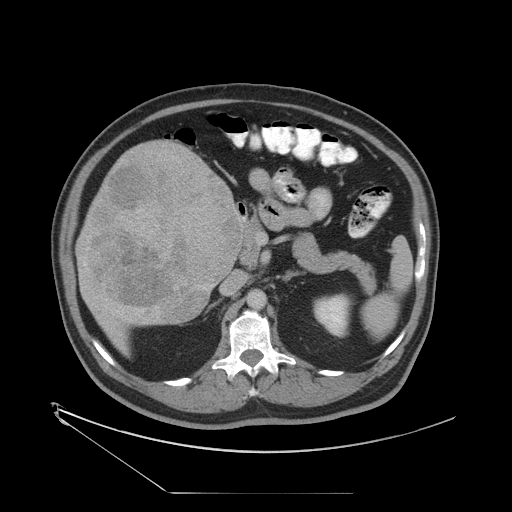

CT image. Abdomen. 512x512. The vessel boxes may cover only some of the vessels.
6 hepatic vessel regions are located at l=105, t=306, r=107, b=308; l=152, t=309, r=160, b=319; l=112, t=306, r=131, b=320; l=95, t=296, r=99, b=297; l=134, t=309, r=144, b=315; l=103, t=321, r=113, b=331. The liver tumor is located at l=82, t=159, r=243, b=323.